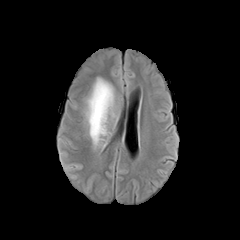
FLAIR MR image.
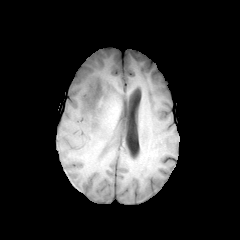
T1-weighted MR.
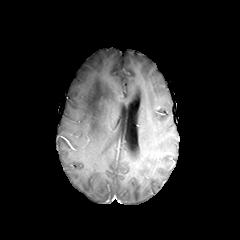
Post-contrast T1-weighted MR image.
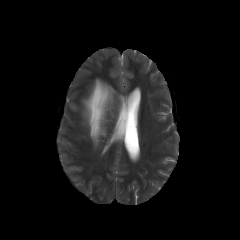
T2-weighted MRI.
240x240.
The edema lies within 83 78 114 145.